Slice 95/155
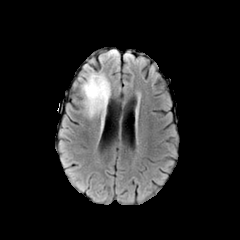
FLAIR MR.
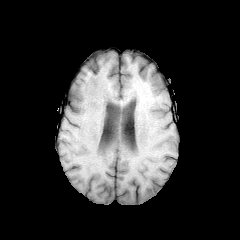
Same slice, T1-weighted MR image.
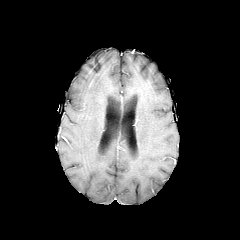
Post-contrast T1-weighted MR image of the same slice.
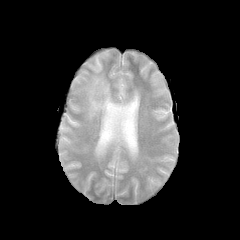
T2-weighted MR.
<segmentation>
  <edema>(x1=79, y1=65, x2=111, y2=131)</edema>
</segmentation>